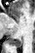
Magnetic resonance
posterior_hippocampus:
  - l=8, t=37, r=21, b=47